FLAIR magnetic resonance.
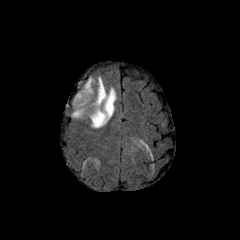
T1-weighted magnetic resonance.
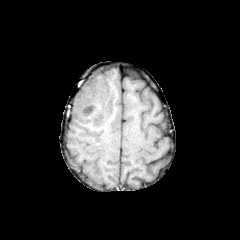
Post-contrast T1-weighted magnetic resonance.
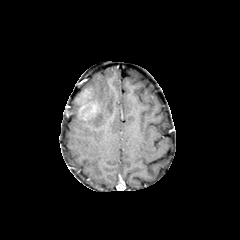
T2-weighted magnetic resonance.
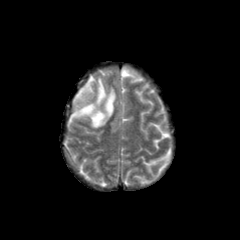
240x240 px, Brain
edema:
  - box=[83, 77, 116, 128]
  - box=[72, 103, 79, 118]
enhancing_tumor:
  - box=[74, 88, 98, 117]